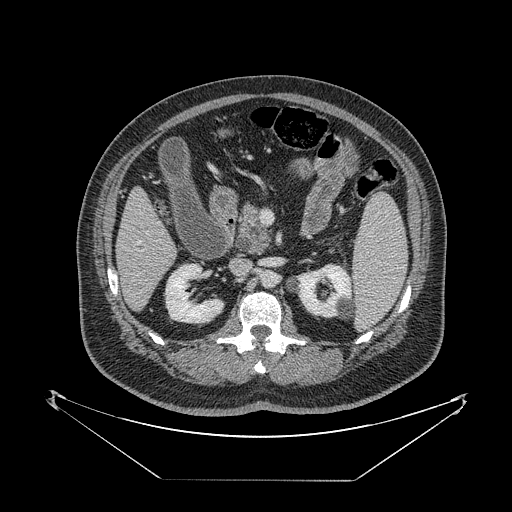

Image size 512x512; CT slice

pancreas:
  - <box>236,206,270,252</box>